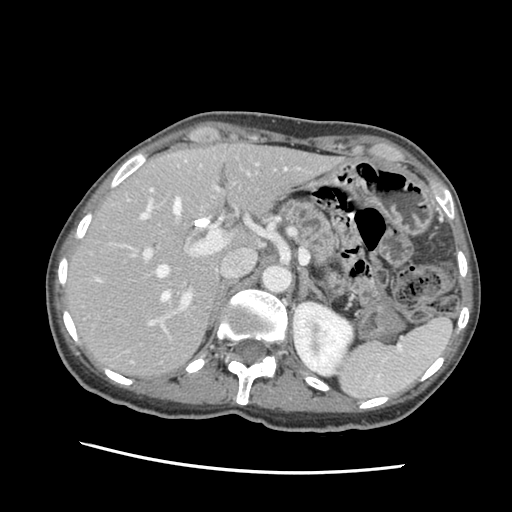

Abdomen | 512x512 | CT image

Findings:
* pancreas: <bbox>282, 201, 334, 269</bbox>